Pelvis; CT; Slice index 19 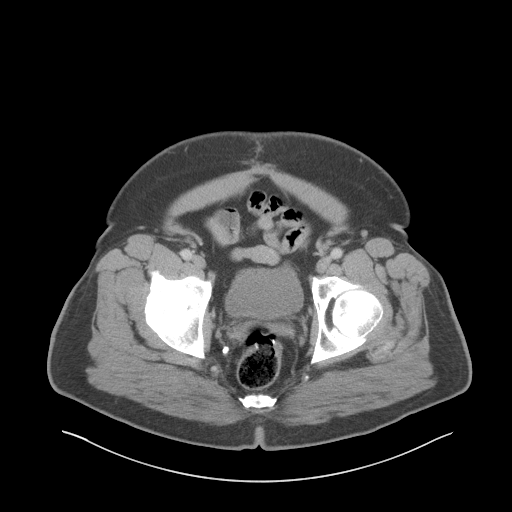 urinary bladder: x1=225, y1=267, x2=300, y2=313